FLAIR MR image.
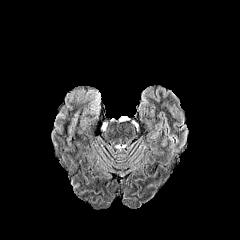
T1-weighted MR image.
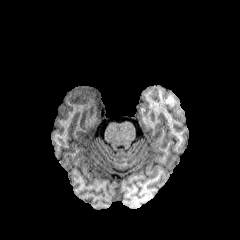
Post-contrast T1-weighted MR.
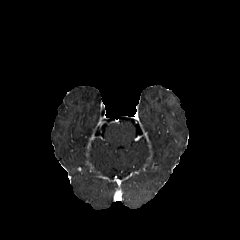
T2-weighted MR image.
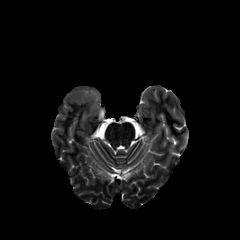
The edema is bounded by {"x1": 85, "y1": 90, "x2": 100, "y2": 114}.